FLAIR magnetic resonance.
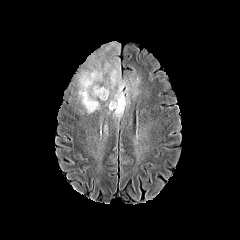
T1-weighted MR.
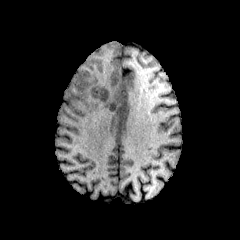
Post-contrast T1-weighted magnetic resonance.
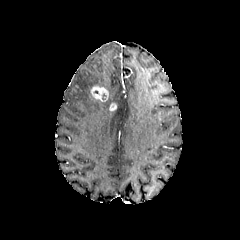
T2-weighted magnetic resonance.
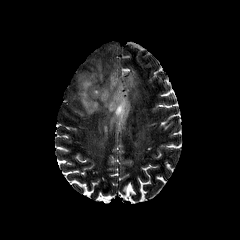
Head
Edema = 76,58,138,124.
Enhancing tumor = 90,86,108,101.